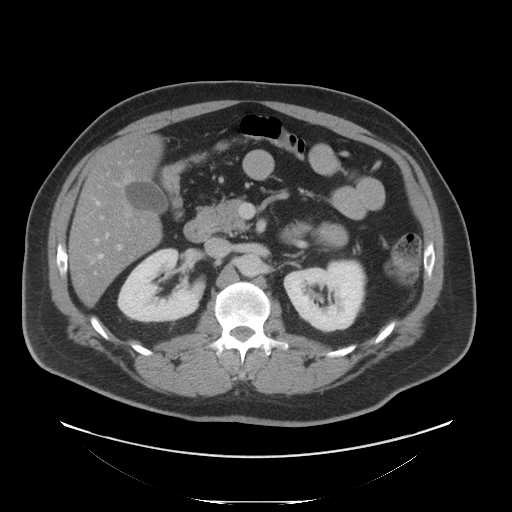

CT image; Abdomen; 512x512 px
Pancreas at x1=201 y1=199 x2=246 y2=231.
Pancreatic tumor at x1=320 y1=224 x2=347 y2=245.